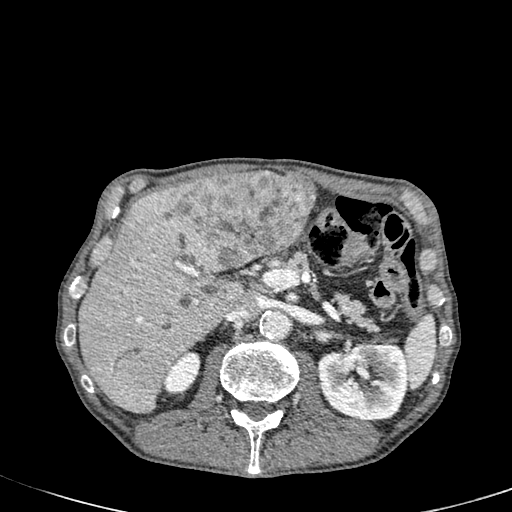 CT image

The liver is bounded by (78,180,244,413). The hepatic lesion lies within (174,171,315,270). 2 kidney regions appear at (320,345,409,419), (164,353,199,391).